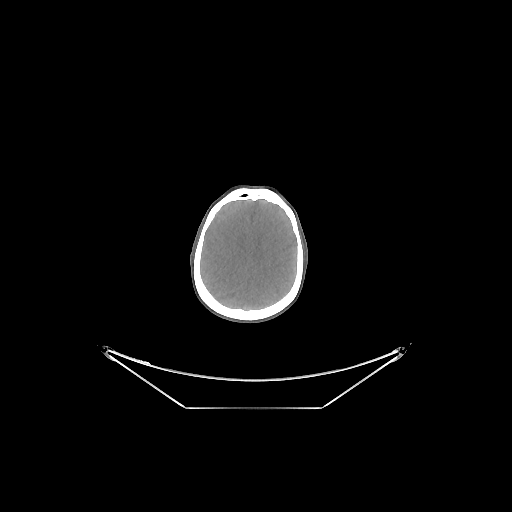
Computed tomography
The bone is at l=194, t=188, r=302, b=320. The brain is at l=200, t=199, r=297, b=310.